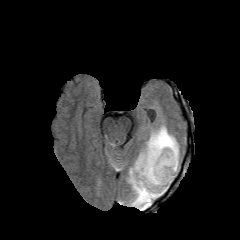
FLAIR MR.
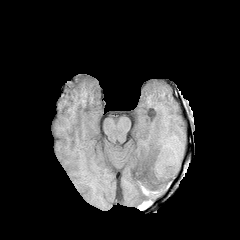
Same slice, T1-weighted MRI.
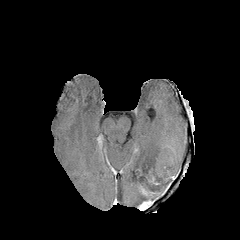
Post-contrast T1-weighted magnetic resonance.
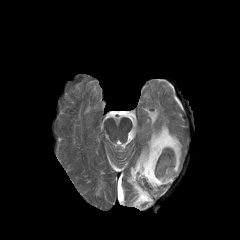
Same slice, T2-weighted magnetic resonance.
240x240. Brain.
The edema is bounded by x1=127 y1=125 x2=181 y2=207.